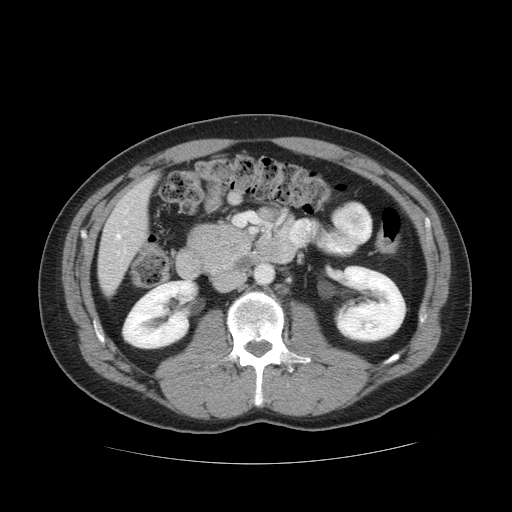 CT slice; Abdomen; 512x512
• pancreas: [189, 243, 200, 263]
• pancreatic tumor: [187, 224, 251, 273]